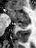

Hippocampus | 36x48 px | MR image
Annotated regions:
• posterior hippocampus: 17:22:28:28
• anterior hippocampus: 8:8:28:21